Head; 240x240
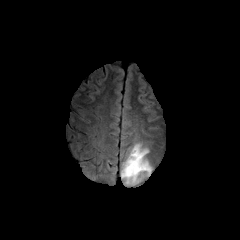
FLAIR MR image.
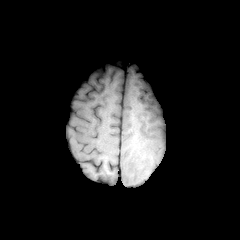
T1-weighted MR image of the same slice.
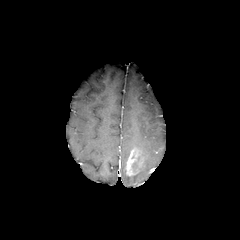
Post-contrast T1-weighted MR image.
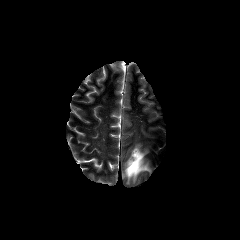
T2-weighted MR image.
The enhancing tumor appears at box(125, 148, 143, 176). The edema is at box(120, 142, 152, 185).